Field of view 360x360 mm | Slice 216 of 366 | Liver | CT scan slice
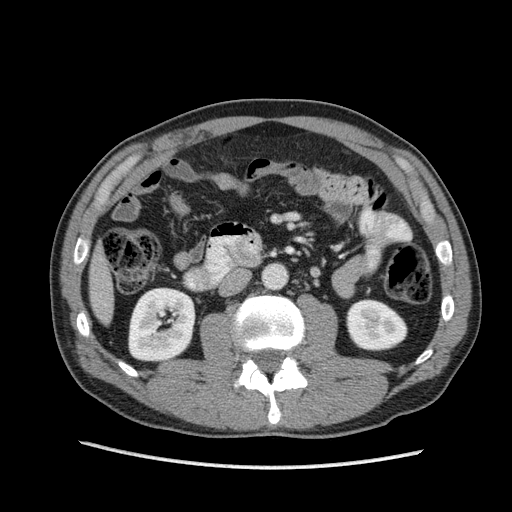
Kidney = (348,300,405,348), (129,289,194,360).
Liver = (89,244,113,323).